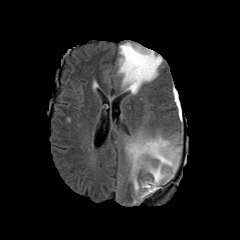
FLAIR magnetic resonance.
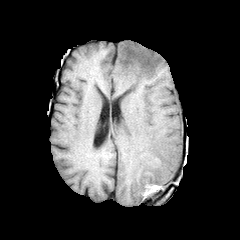
T1-weighted MRI.
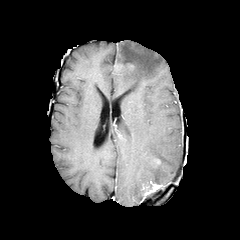
Post-contrast T1-weighted MRI of the same slice.
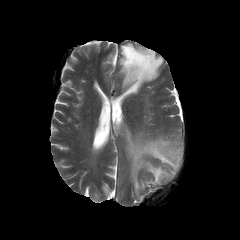
T2-weighted MR image.
2 edema regions are located at rect(118, 41, 162, 95); rect(125, 134, 180, 200). 2 non-enhancing tumor core regions are located at rect(142, 183, 153, 196); rect(122, 47, 148, 75).